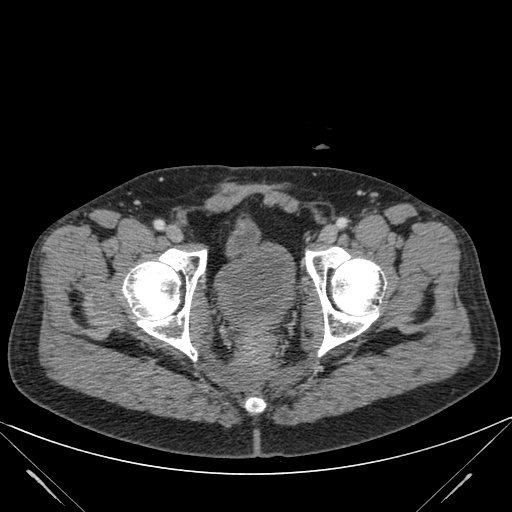 CT slice. {
  "urinary_bladder": [
    "bbox(214, 241, 295, 334)"
  ]
}